Slice 23 of 36 | CT slice | Field of view 405x405 mm

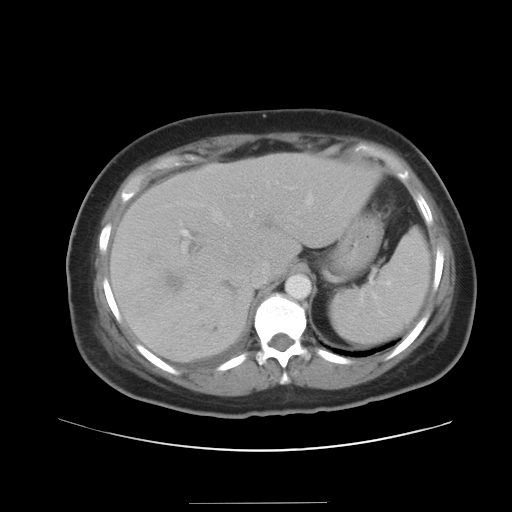

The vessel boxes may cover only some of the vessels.
The liver tumor lies within rect(162, 274, 184, 289). 5 hepatic vessel regions are bounded by rect(183, 231, 186, 235); rect(307, 193, 312, 204); rect(210, 207, 230, 226); rect(255, 283, 258, 285); rect(262, 263, 267, 282).